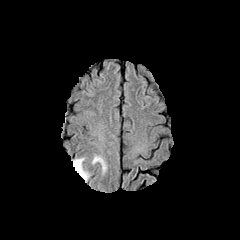
FLAIR magnetic resonance.
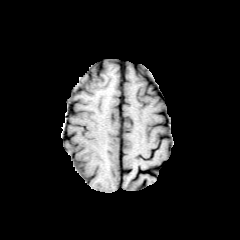
T1-weighted MR image of the same slice.
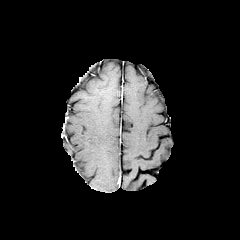
Same slice, post-contrast T1-weighted MR.
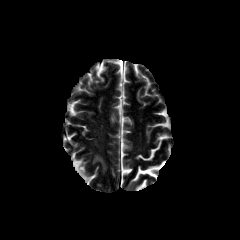
Same slice, T2-weighted MR image.
Head
<segmentation>
  <edema>73,158,88,180; 93,156,106,171</edema>
</segmentation>